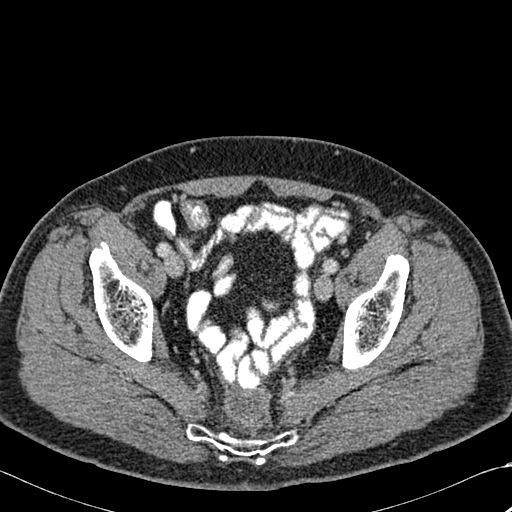 CT image. 3 bone regions are bounded by bbox=[343, 255, 408, 369]; bbox=[187, 424, 295, 464]; bbox=[89, 243, 153, 361].